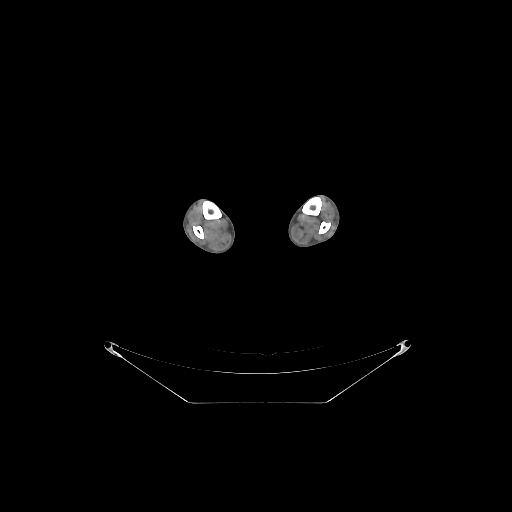 CT
Bone at box=[302, 197, 321, 215]; box=[202, 201, 221, 219]; box=[193, 226, 203, 238]; box=[319, 221, 330, 233].